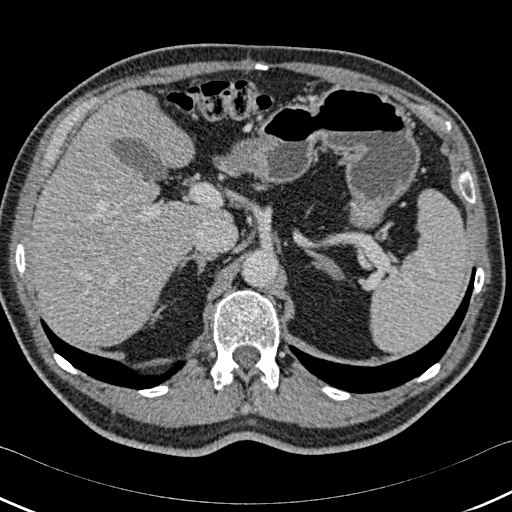
CT scan slice

Bone — [138, 386, 168, 397], [322, 387, 349, 400], [13, 244, 25, 274], [211, 290, 279, 389], [54, 354, 77, 373], [459, 171, 475, 203], [417, 363, 439, 381], [474, 268, 484, 292].
Liver — [34, 90, 224, 345].
Lung — [40, 318, 185, 389], [288, 267, 475, 393].